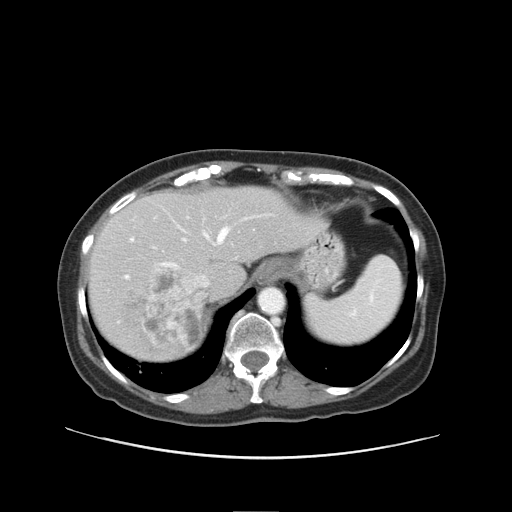 Abdomen; Image size 512x512; Computed tomography

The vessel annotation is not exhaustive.
liver_tumor:
  - <box>122,261,206,354</box>
hepatic_vessel:
  - <box>203,232,209,239</box>
  - <box>183,237,186,241</box>
  - <box>204,277,208,286</box>
  - <box>244,216,255,219</box>
  - <box>218,228,228,243</box>
  - <box>125,276,129,279</box>
  - <box>131,238,133,241</box>
  - <box>179,227,184,232</box>